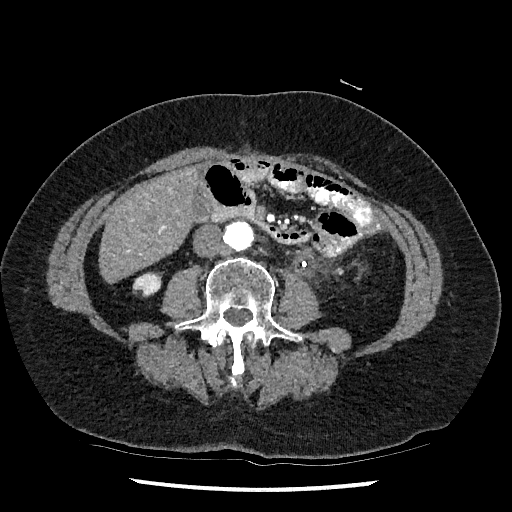
CT slice; Liver

kidney: l=133, t=274, r=160, b=294 | liver: l=99, t=168, r=199, b=282